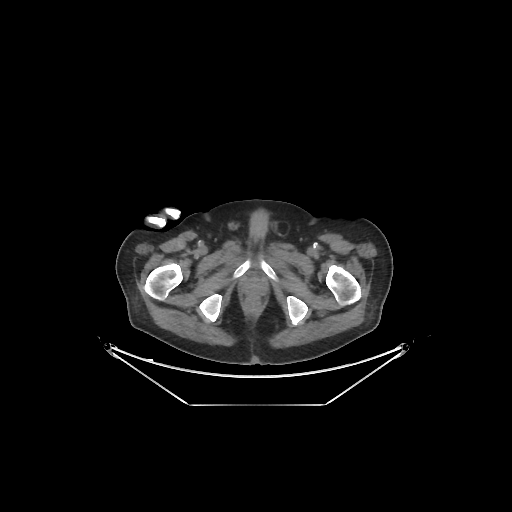
512x512 px. CT image. Bone: x1=147, y1=217, x2=165, y2=226; x1=260, y1=260, x2=276, y2=280; x1=287, y1=296, x2=307, y2=324; x1=199, y1=294, x2=221, y2=321; x1=165, y1=208, x2=179, y2=218; x1=144, y1=263, x2=182, y2=299; x1=234, y1=260, x2=250, y2=277; x1=326, y1=265, x2=361, y2=304.